Slice index 123. Head. 240x240 px.
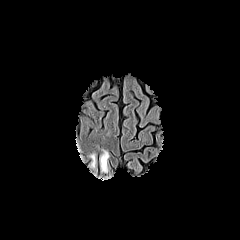
FLAIR magnetic resonance.
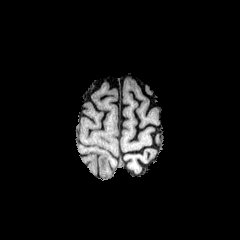
T1-weighted MR image.
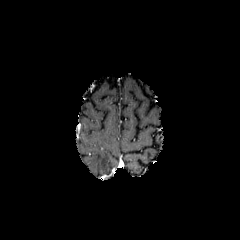
Post-contrast T1-weighted MRI.
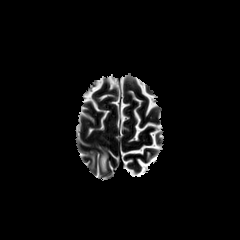
T2-weighted MR.
edema: bbox(99, 152, 108, 172)